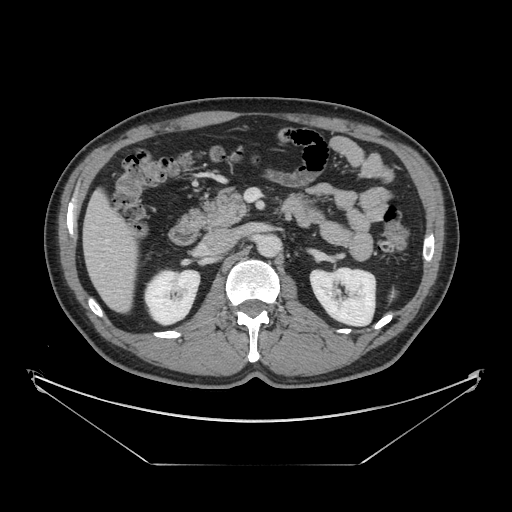

Computed tomography.

<segmentation>
  <pancreas>(left=183, top=188, right=247, bottom=227)</pancreas>
</segmentation>